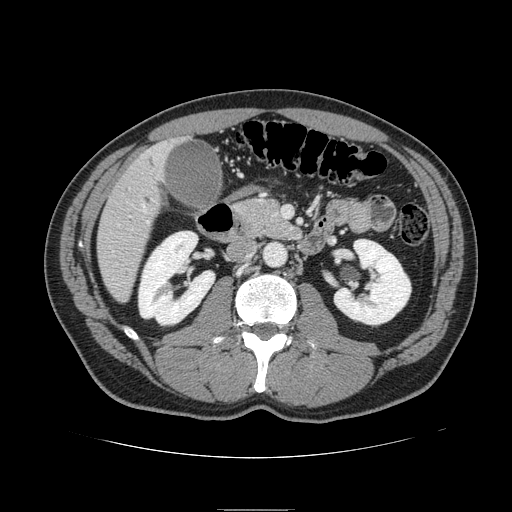

512x512, CT image
{"pancreas": ["<box>233,198,300,239</box>"]}